Slice index 72
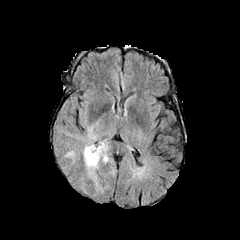
FLAIR MR.
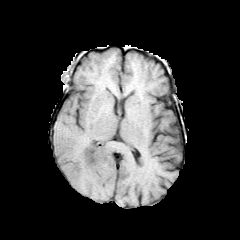
T1-weighted MR of the same slice.
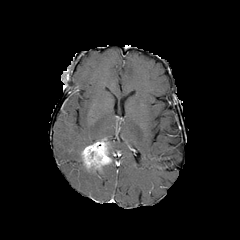
Post-contrast T1-weighted MR image.
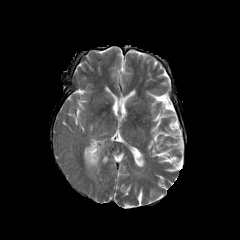
T2-weighted MR image.
The enhancing tumor is located at [x1=82, y1=141, x2=112, y2=169]. 2 edema regions are located at [x1=74, y1=122, x2=111, y2=154], [x1=84, y1=166, x2=104, y2=193].